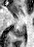
MR image
The posterior hippocampus is at region(13, 27, 25, 37).